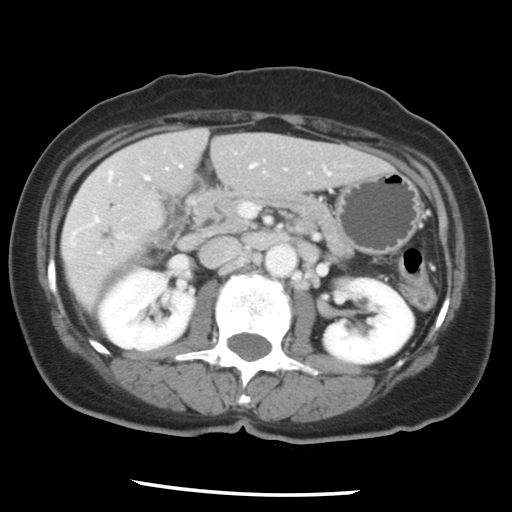

Computed tomography; Abdomen

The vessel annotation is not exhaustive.
Hepatic vessel — <bbox>251, 164, 255, 166</bbox>, <bbox>146, 176, 147, 178</bbox>, <bbox>108, 171, 112, 181</bbox>.
Liver tumor — <bbox>137, 192, 159, 221</bbox>.